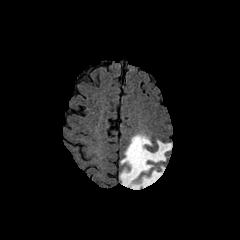
FLAIR MR image.
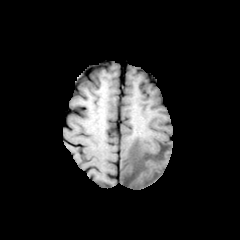
T1-weighted magnetic resonance.
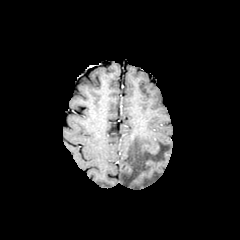
Same slice, post-contrast T1-weighted MR.
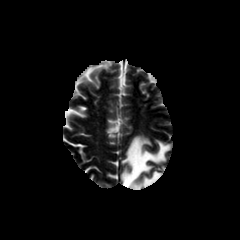
T2-weighted MR.
Image size 240x240
edema:
  - left=120, top=134, right=172, bottom=189